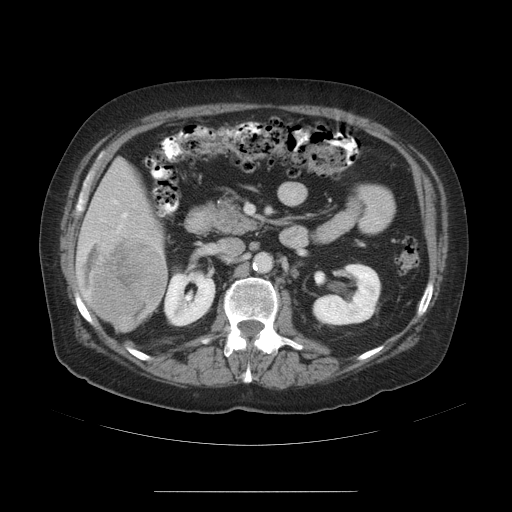

CT. 512x512 px. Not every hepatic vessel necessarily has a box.
The liver tumor lies within box=[79, 234, 166, 330]. 6 hepatic vessel regions are located at box=[79, 252, 80, 254]; box=[122, 213, 126, 217]; box=[83, 248, 85, 251]; box=[78, 256, 83, 260]; box=[113, 200, 117, 203]; box=[117, 224, 122, 232].